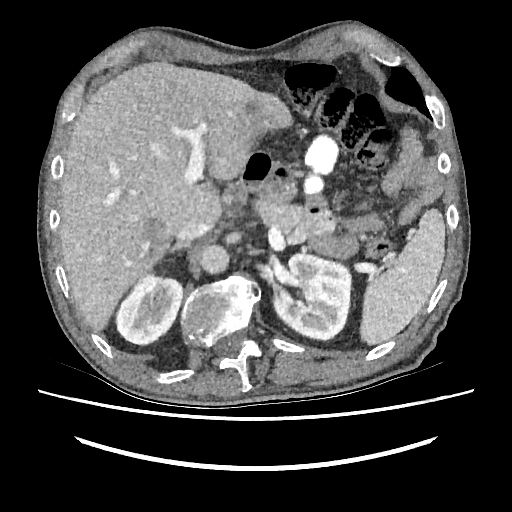

Liver. CT image.
Kidney — x1=117, y1=275, x2=182, y2=343; x1=274, y1=254, x2=350, y2=339.
Liver — x1=59, y1=63, x2=292, y2=329.
Hepatic lesion — x1=143, y1=218, x2=163, y2=256; x1=246, y1=103, x2=255, y2=113; x1=248, y1=120, x2=266, y2=140.